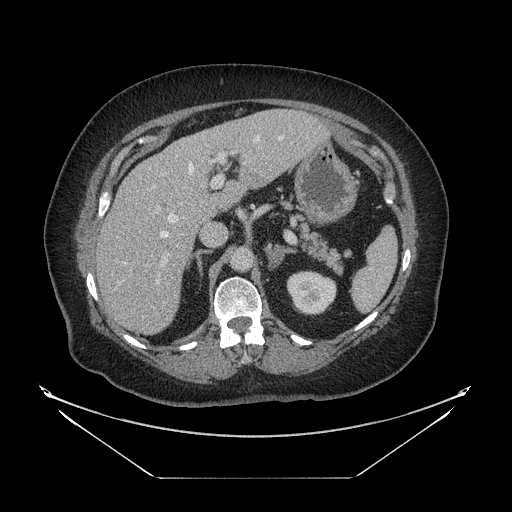 512x512; CT
{
  "pancreas": [
    "region(298, 215, 343, 274)",
    "region(283, 201, 292, 208)"
  ]
}